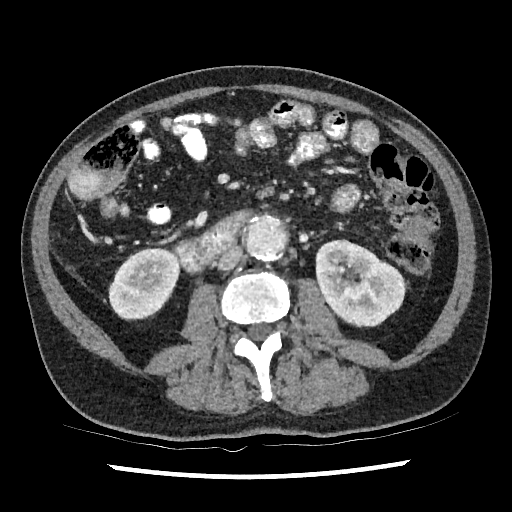
Abdomen, CT scan slice
kidney: 316:240:404:326, 109:249:179:318